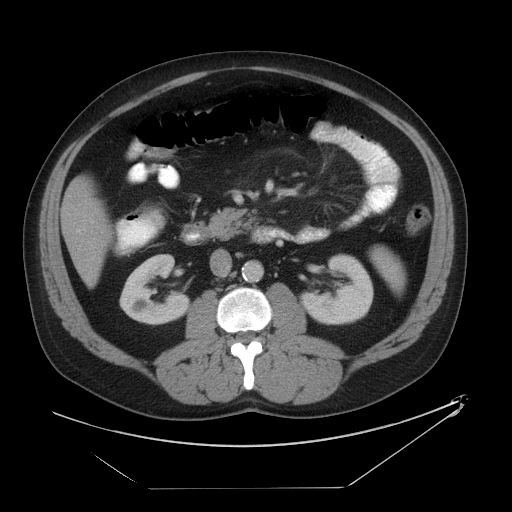

CT, 512x512

<segmentation>
  <spleen>box=[372, 246, 404, 295]</spleen>
</segmentation>